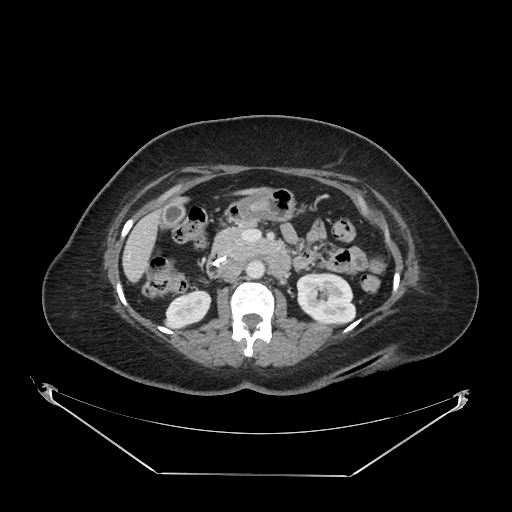
Image size 512x512; Computed tomography
The pancreas lies within 214,222,271,259.